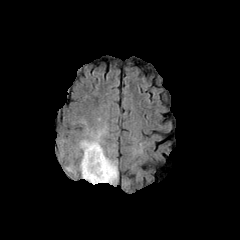
FLAIR MR image.
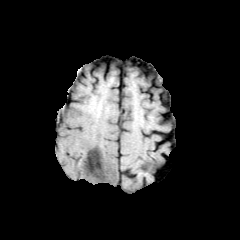
T1-weighted MR image.
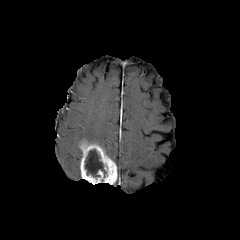
Post-contrast T1-weighted MR.
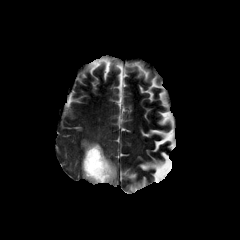
Same slice, T2-weighted magnetic resonance.
Brain
The non-enhancing tumor core appears at rect(84, 148, 106, 178). The enhancing tumor appears at rect(79, 139, 117, 183). 2 edema regions are bounded by rect(64, 115, 118, 183); rect(58, 136, 73, 159).